MR image | Slice 21 of 40 | Hippocampus | Field of view 38 mm wide, 1.00 mm slice spacing

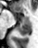

Posterior hippocampus at bbox(17, 22, 31, 35).
Anterior hippocampus at bbox(22, 17, 29, 21).